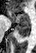 MR image; Hippocampus
Annotated regions:
- posterior hippocampus: region(16, 23, 29, 37)
- anterior hippocampus: region(8, 10, 29, 22)